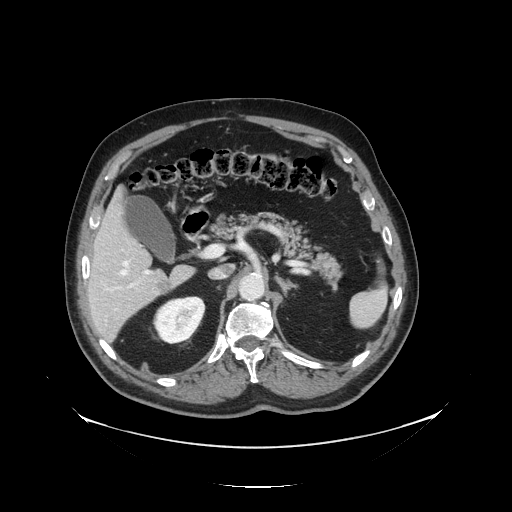

512x512; Abdomen; CT
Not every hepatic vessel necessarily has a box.
4 hepatic vessel regions are bounded by <box>108,287,120,290</box>, <box>144,271,150,275</box>, <box>121,261,128,275</box>, <box>129,284,135,287</box>. The liver tumor is at <box>158,282,171,295</box>.